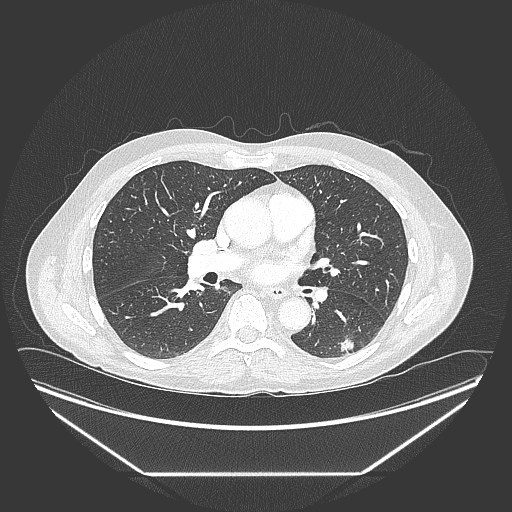

CT
lung_tumor:
  - {"x1": 341, "y1": 334, "x2": 355, "y2": 356}